Abdomen; CT image

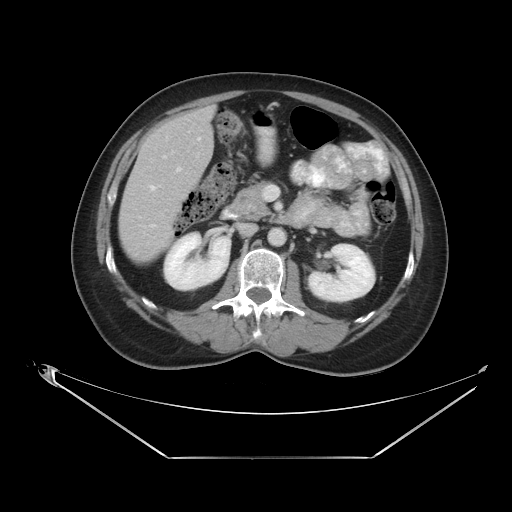

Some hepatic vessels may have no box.
hepatic vessel: box=[197, 154, 198, 156]; box=[175, 166, 182, 172]